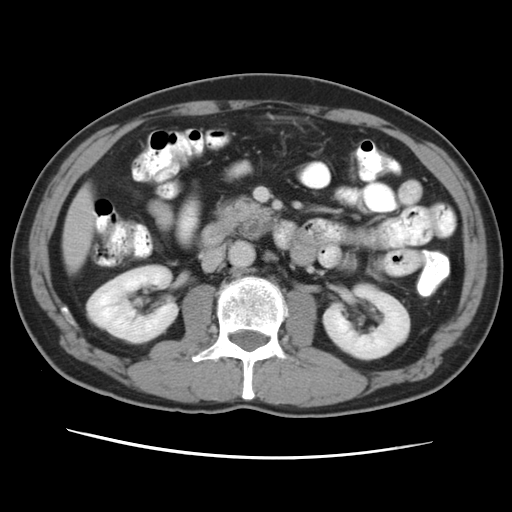

Computed tomography
Pancreas — [214,197,274,239].